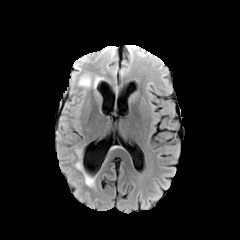
FLAIR magnetic resonance.
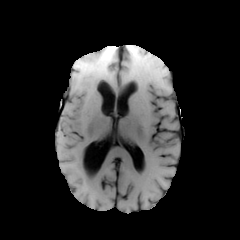
T1-weighted MR.
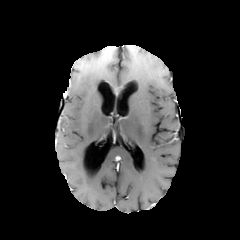
Post-contrast T1-weighted magnetic resonance.
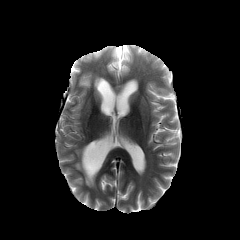
T2-weighted MR.
Image size 240x240.
edema:
  - 79 74 101 87
  - 84 172 95 186
  - 108 48 117 69